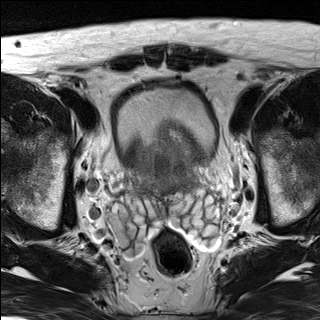
T2-weighted MR.
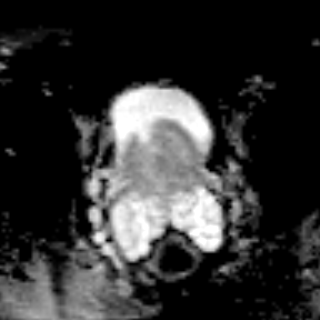
ADC MRI.
Prostate.
Prostate transition zone at box=[136, 131, 193, 189].